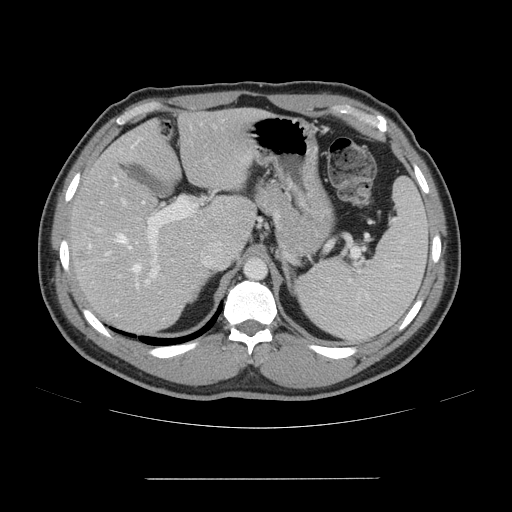

512x512 | CT
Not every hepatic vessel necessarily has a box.
{"hepatic_vessel": ["region(122, 200, 125, 204)", "region(151, 255, 155, 263)", "region(132, 139, 139, 147)", "region(106, 252, 110, 255)", "region(115, 183, 117, 185)", "region(133, 264, 139, 274)", "region(95, 228, 100, 231)", "region(148, 197, 197, 249)", "region(114, 177, 115, 179)", "region(145, 279, 149, 283)", "region(128, 246, 130, 247)", "region(114, 234, 126, 242)", "region(150, 264, 159, 276)", "region(136, 279, 138, 287)"], "liver_tumor": ["region(78, 253, 91, 261)"]}